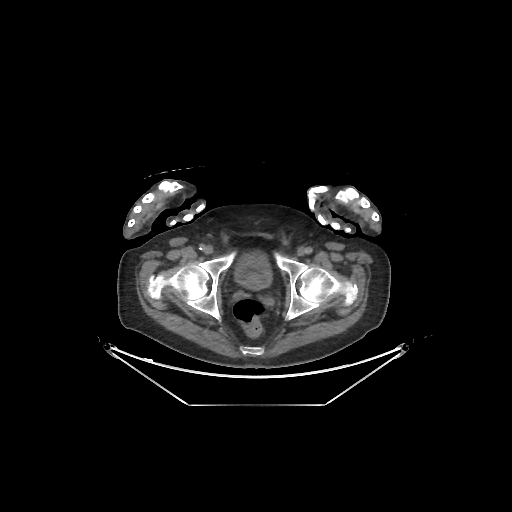 Pelvis | CT scan slice
Annotated regions:
* bone: [x1=275, y1=253, x2=357, y2=319], [x1=159, y1=181, x2=182, y2=192], [x1=335, y1=188, x2=369, y2=207], [x1=243, y1=347, x2=261, y2=354], [x1=133, y1=193, x2=154, y2=212], [x1=370, y1=211, x2=378, y2=220], [x1=318, y1=214, x2=327, y2=224], [x1=183, y1=214, x2=192, y2=220], [x1=148, y1=253, x2=234, y2=318], [x1=308, y1=186, x2=327, y2=210]
* urinary bladder: [x1=234, y1=251, x2=271, y2=290]